240x240; Brain; Slice 85/155
FLAIR MR image.
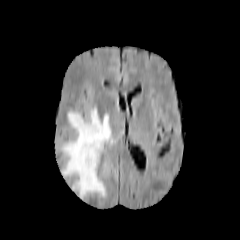
T1-weighted MR.
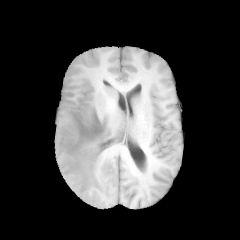
Post-contrast T1-weighted magnetic resonance.
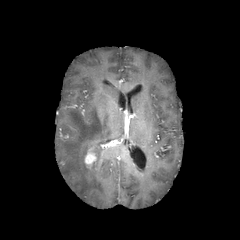
T2-weighted MR.
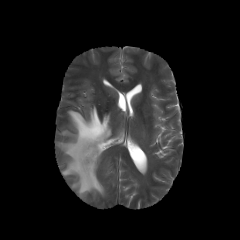
{"enhancing_tumor": ["region(84, 149, 96, 164)"], "edema": ["region(60, 107, 112, 198)"]}